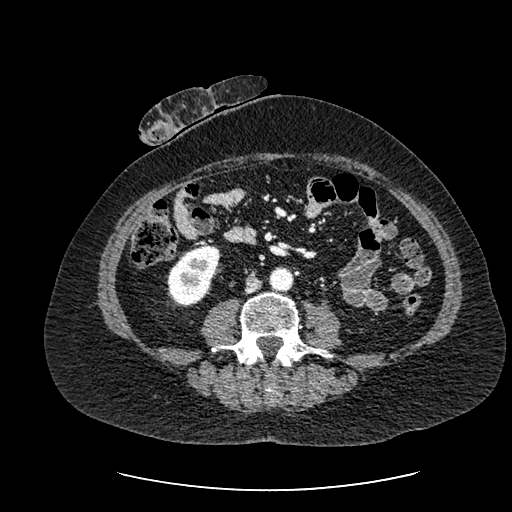
CT slice
Kidney at 168:246:219:304.